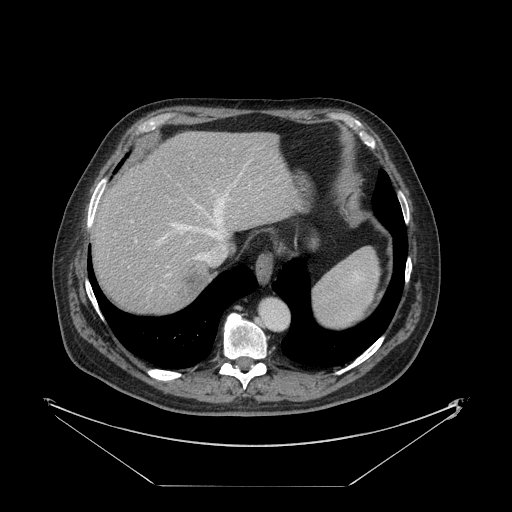 CT slice. 512x512.

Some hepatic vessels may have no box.
Liver tumor at <box>176,265,207,297</box>.
Hepatic vessel at <box>214,198,223,212</box>, <box>134,239,136,241</box>.